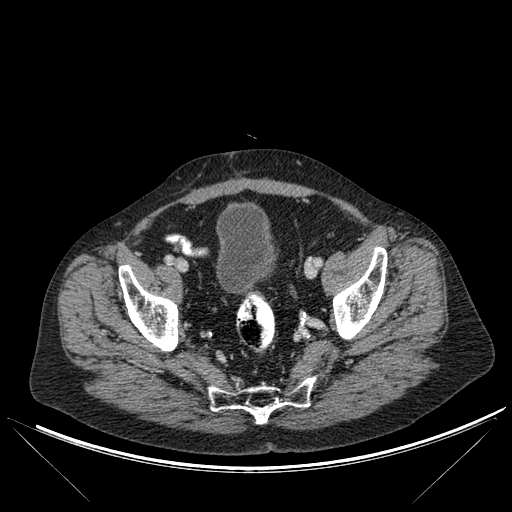
CT
- urinary bladder: rect(216, 204, 276, 294)
- bone: rect(208, 377, 315, 423); rect(119, 265, 177, 351); rect(333, 247, 387, 339)